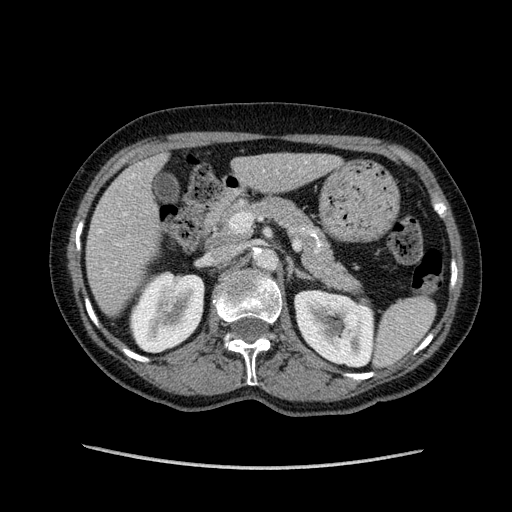
Liver | CT scan slice
{"kidney": ["295, 291, 372, 366", "132, 274, 203, 351"], "liver": ["237, 152, 332, 190", "87, 159, 161, 306"]}